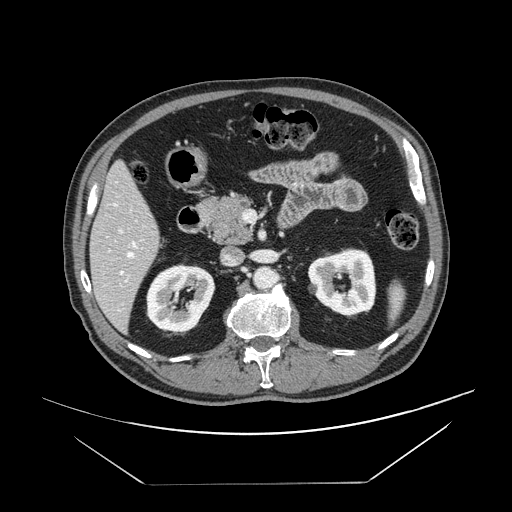
512x512 | CT | Abdomen
pancreas: [199, 195, 253, 245]